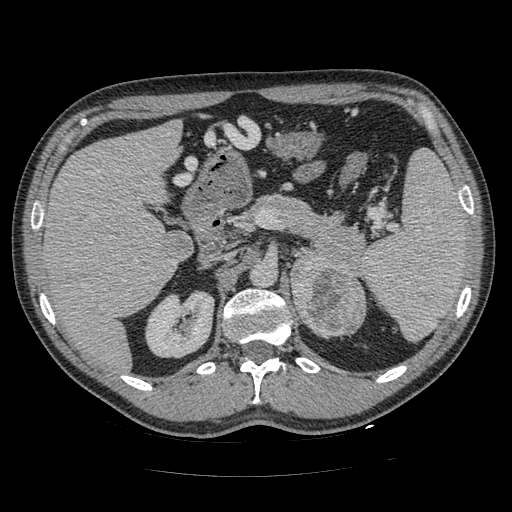
512x512. Computed tomography.

Segmented structures:
- pancreatic tumor: region(292, 253, 365, 335)
- pancreas: region(251, 195, 364, 279)